FLAIR MR image.
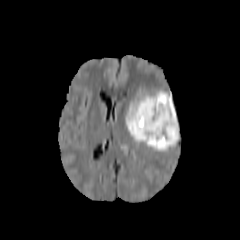
T1-weighted MR image.
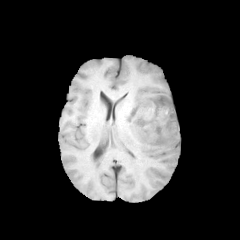
Post-contrast T1-weighted MR image.
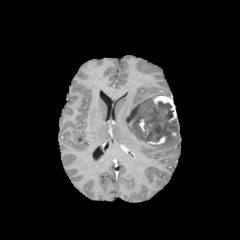
T2-weighted MRI.
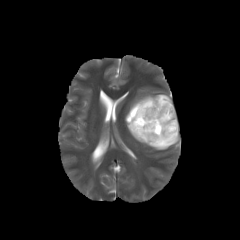
Brain
3 enhancing tumor regions appear at <bbox>147, 135, 165, 144</bbox>, <bbox>138, 118, 148, 134</bbox>, <bbox>152, 95, 177, 122</bbox>. 3 edema regions are bounded by <bbox>126, 121, 146, 142</bbox>, <bbox>148, 121, 180, 150</bbox>, <bbox>126, 86, 169, 116</bbox>. The non-enhancing tumor core is located at <bbox>126, 99, 178, 142</bbox>.